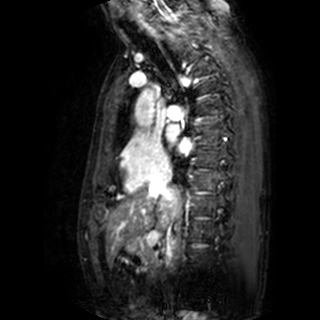

Magnetic resonance, Heart
{"left_atrium": ["(x1=179, y1=139, x2=191, y2=152)", "(x1=166, y1=124, x2=178, y2=143)"]}